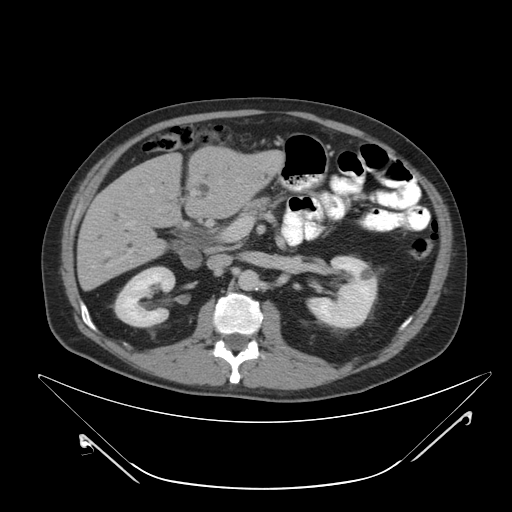

Abdomen; CT slice; 512x512 px
Pancreas: bounding box rect(241, 197, 270, 215).